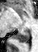

Image size 38x52; MR image; Hippocampus
{
  "posterior_hippocampus": [
    "(x1=17, y1=31, x2=30, y2=43)"
  ]
}